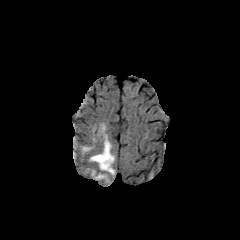
FLAIR magnetic resonance.
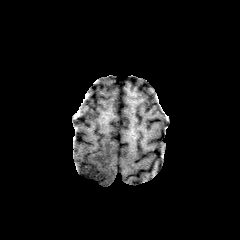
Same slice, T1-weighted magnetic resonance.
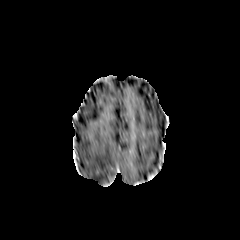
Same slice, post-contrast T1-weighted magnetic resonance.
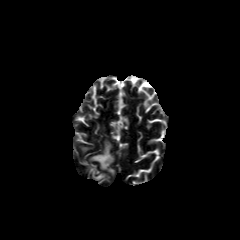
T2-weighted MRI of the same slice.
Brain
{
  "edema": [
    "89, 139, 114, 174",
    "88, 168, 109, 180"
  ]
}